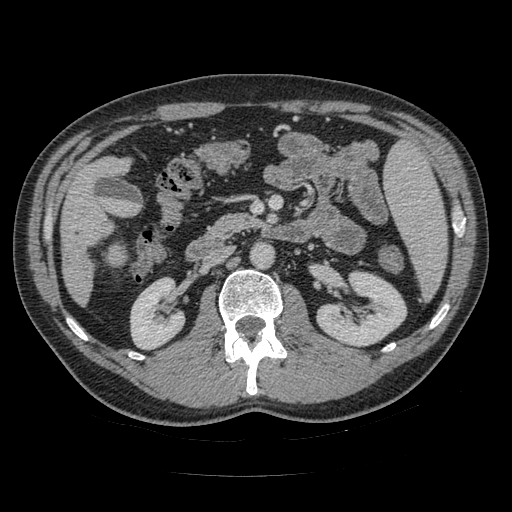
CT slice
pancreas:
  - left=209, top=213, right=261, bottom=240